FLAIR MRI.
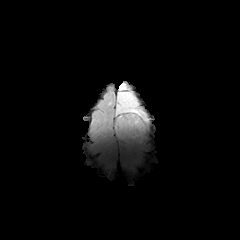
T1-weighted MRI.
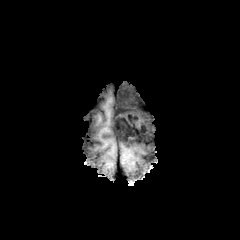
Post-contrast T1-weighted MR image.
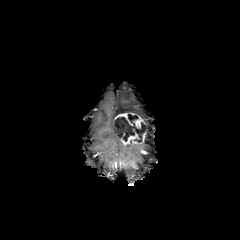
T2-weighted magnetic resonance.
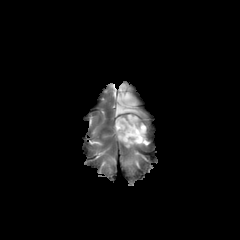
<segmentation>
  <edema>region(117, 83, 141, 116)</edema>
  <enhancing_tumor>region(119, 132, 145, 144); region(133, 115, 145, 128); region(114, 112, 136, 125)</enhancing_tumor>
  <non-enhancing_tumor_core>region(113, 114, 145, 142)</non-enhancing_tumor_core>
</segmentation>